FLAIR magnetic resonance.
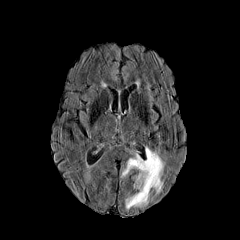
T1-weighted MR.
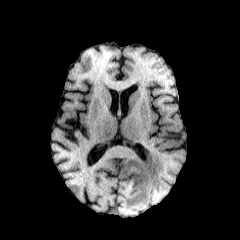
Post-contrast T1-weighted MR.
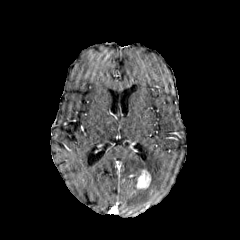
T2-weighted MR.
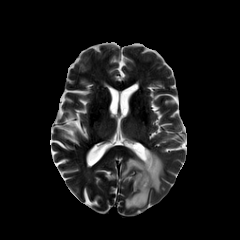
Head; 240x240
The edema is bounded by (left=119, top=148, right=162, bottom=211). The enhancing tumor lies within (left=137, top=168, right=151, bottom=189).